Field of view 240x240 mm. 240x240 px.
FLAIR magnetic resonance.
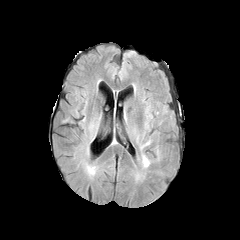
T1-weighted MRI.
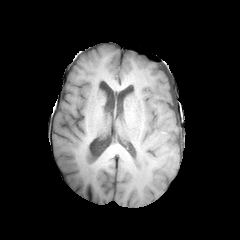
Post-contrast T1-weighted magnetic resonance.
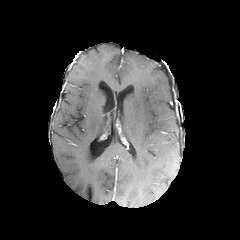
T2-weighted MRI.
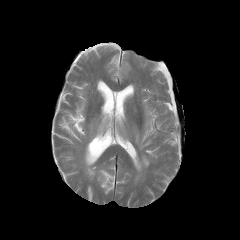
3 edema regions appear at region(139, 139, 151, 149); region(145, 110, 150, 129); region(137, 154, 150, 168).